Slice 79 of 105, CT, Abdomen, Image width 399 mm

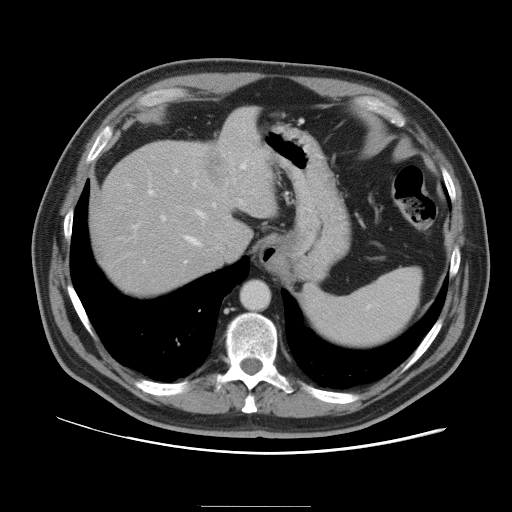 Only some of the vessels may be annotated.
hepatic_vessel:
  - region(226, 182, 227, 184)
  - region(233, 179, 235, 182)
  - region(213, 204, 215, 207)
  - region(185, 236, 201, 245)
  - region(240, 160, 246, 168)
  - region(149, 178, 153, 194)
  - region(161, 216, 165, 220)
  - region(242, 190, 244, 192)
  - region(202, 222, 203, 224)
  - region(184, 260, 186, 262)
  - region(197, 211, 205, 219)
  - region(195, 173, 197, 174)
  - region(193, 183, 195, 186)
  - region(132, 225, 136, 232)
  - region(174, 170, 177, 173)
liver_tumor:
  - region(208, 151, 220, 180)